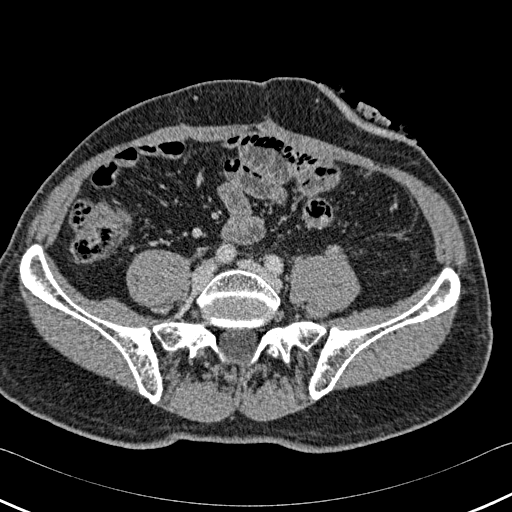 CT scan slice
* bone: region(309, 268, 459, 399); region(197, 270, 279, 328); region(20, 245, 224, 403); region(251, 322, 327, 362)